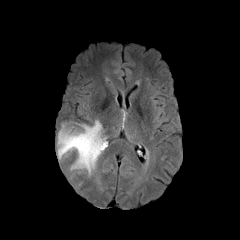
FLAIR MRI.
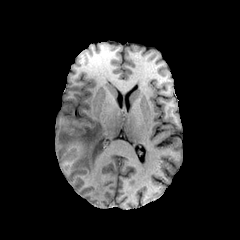
T1-weighted MRI of the same slice.
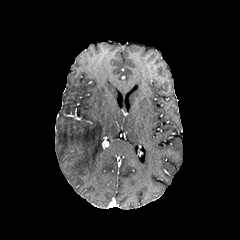
Post-contrast T1-weighted MRI of the same slice.
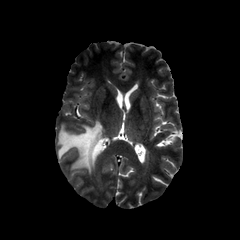
Same slice, T2-weighted MRI.
Brain
Edema = 57:120:102:176.